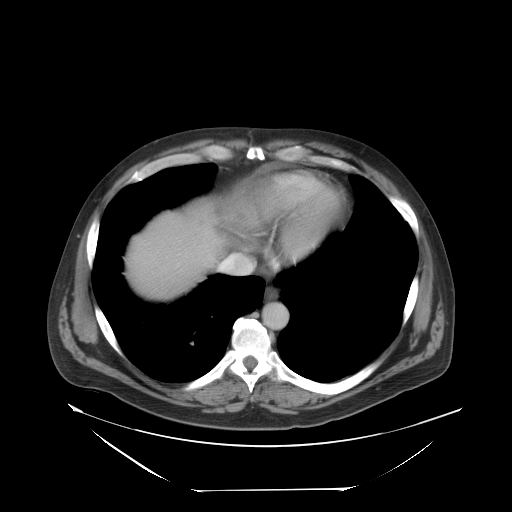
CT scan slice
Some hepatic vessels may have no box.
{"hepatic_vessel": ["(218, 253, 254, 273)"]}